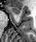
MRI.

Anterior hippocampus: l=9, t=7, r=20, b=14.